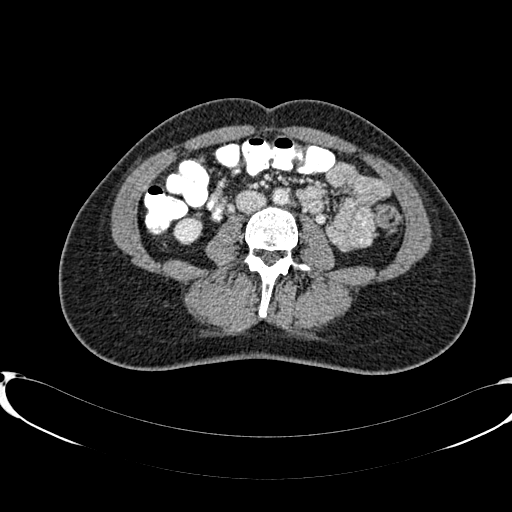

512x512 px. CT.
kidney:
  - (x1=176, y1=221, x2=196, y2=240)